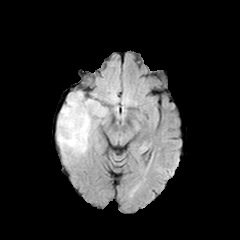
FLAIR MR image.
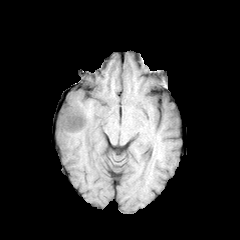
T1-weighted magnetic resonance of the same slice.
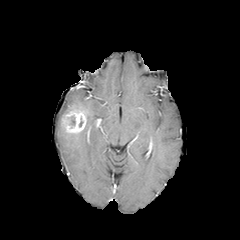
Post-contrast T1-weighted MR image.
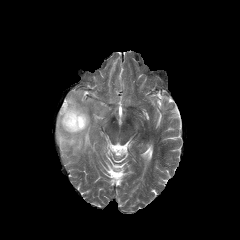
T2-weighted MR image.
240x240 px. Head.
{
  "edema": [
    "left=57, top=91, right=108, bottom=165"
  ],
  "enhancing_tumor": [
    "left=61, top=105, right=87, bottom=133"
  ]
}